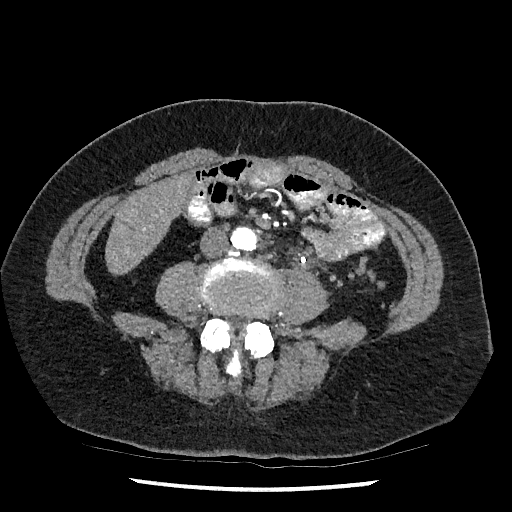
Image size 512x512, CT image, Abdomen
liver:
  - l=107, t=174, r=189, b=274